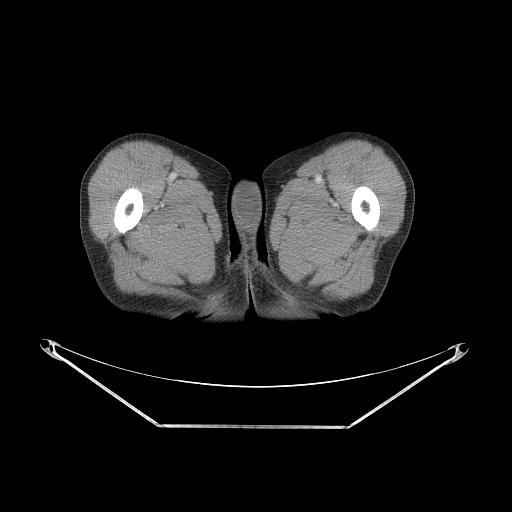
CT image. Bone = 114, 187, 142, 232; 351, 186, 379, 230.